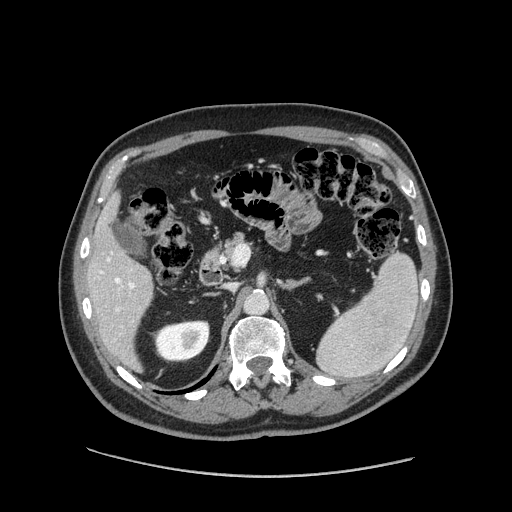 CT scan slice
The pancreas lies within <box>224,234,243,257</box>.